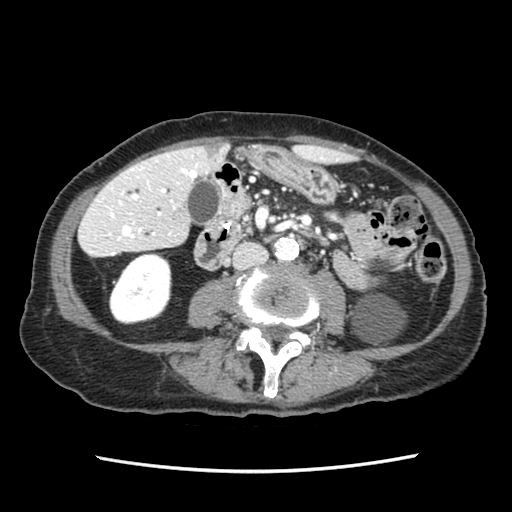

Abdomen; CT slice
<segmentation>
  <pancreas>(x1=223, y1=190, x2=250, y2=222)</pancreas>
</segmentation>